Head; Slice 54 of 155
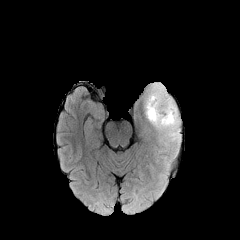
FLAIR MR image.
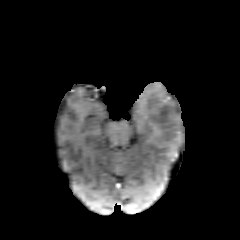
T1-weighted magnetic resonance.
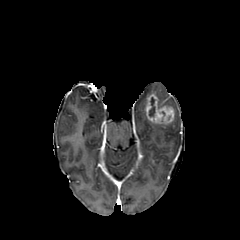
Post-contrast T1-weighted MR of the same slice.
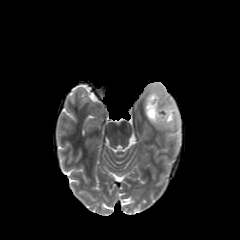
T2-weighted MR of the same slice.
{
  "edema": [
    "rect(144, 82, 181, 148)"
  ],
  "enhancing_tumor": [
    "rect(145, 93, 174, 124)"
  ],
  "non-enhancing_tumor_core": [
    "rect(149, 98, 155, 116)"
  ]
}